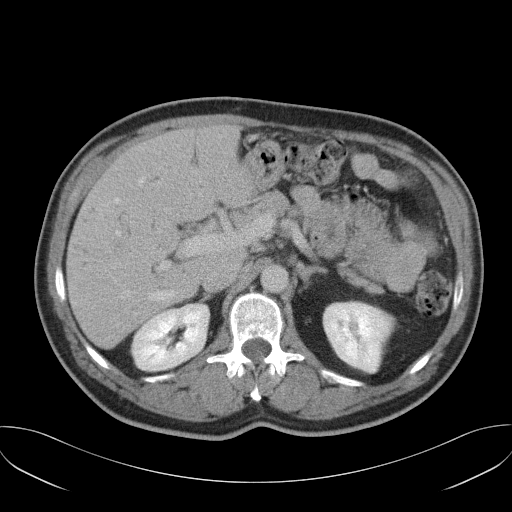

CT
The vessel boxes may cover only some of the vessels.
2 hepatic vessel regions are located at x1=150 y1=292 x2=173 y2=299, x1=156 y1=261 x2=169 y2=270.